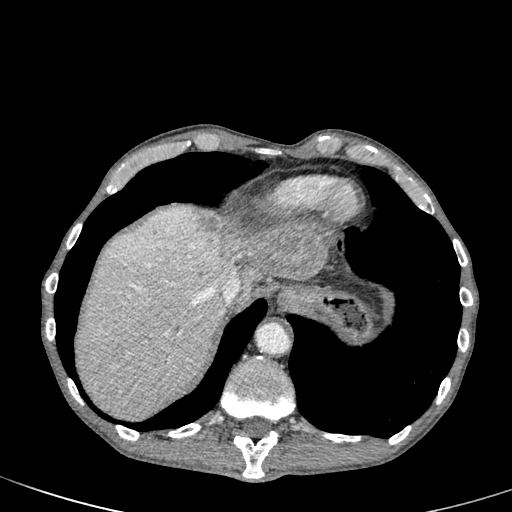

Abdomen | Image size 512x512 | CT image

Segmented structures:
* liver: 284, 221, 319, 225; 77, 206, 258, 419
* liver lesion: 193, 209, 329, 280